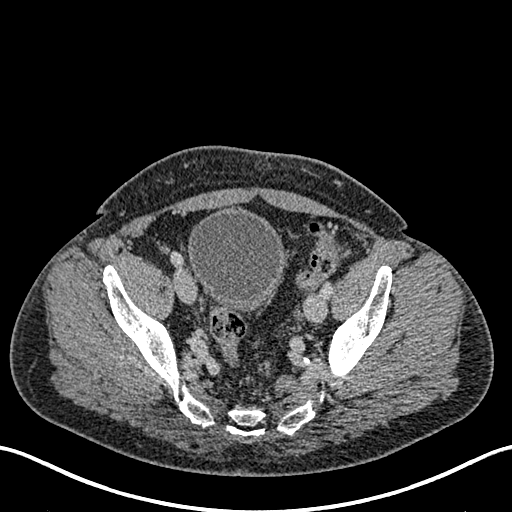
Computed tomography. 512x512 px. Pelvis.
Urinary bladder at box(189, 212, 287, 314).